FLAIR MRI.
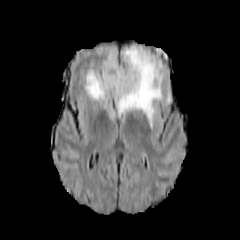
T1-weighted MRI.
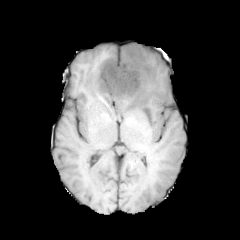
Post-contrast T1-weighted magnetic resonance.
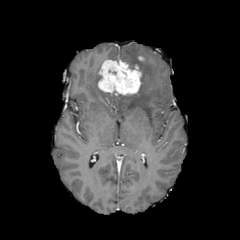
T2-weighted MR.
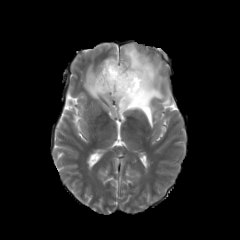
{"edema": ["(84, 45, 171, 127)"], "enhancing_tumor": ["(97, 59, 141, 95)"], "non-enhancing_tumor_core": ["(111, 93, 131, 106)"]}